CT slice. Slice 113 of 986. Image width 432 mm. Image size 512x512. Lower abdomen. 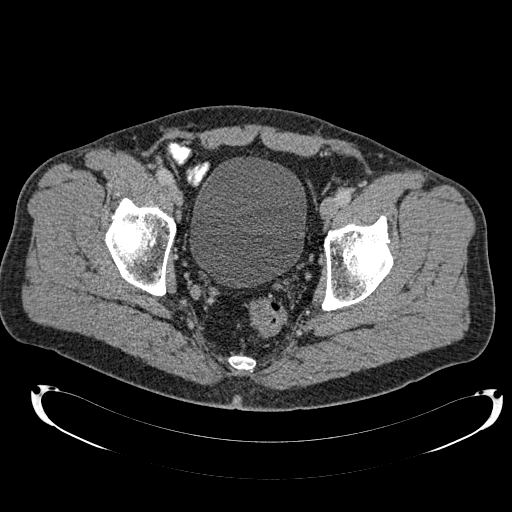

Annotated regions:
- urinary bladder: left=189, top=156, right=306, bottom=287